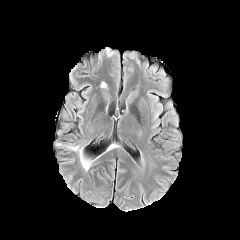
FLAIR magnetic resonance.
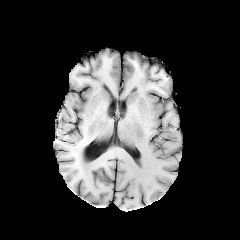
T1-weighted MR image.
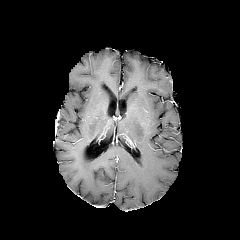
Post-contrast T1-weighted MRI.
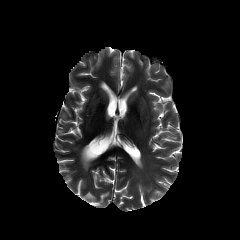
T2-weighted MR image.
The edema is at [79,149,93,170].